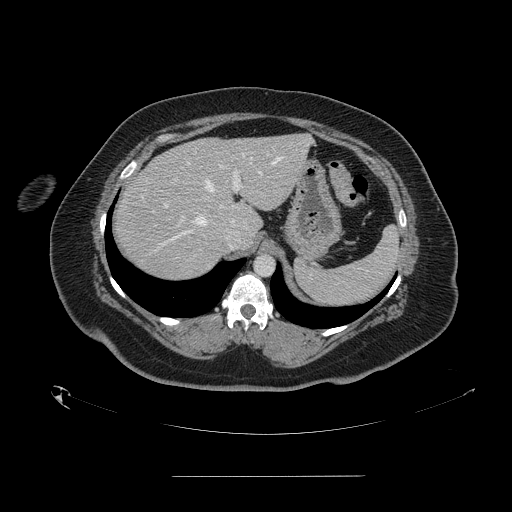
CT slice

spleen:
  - l=294, t=227, r=399, b=305